MRI slice, Slice index 15, Image size 35x40, Image width 35 mm
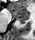

Posterior hippocampus: box(18, 20, 25, 23).
Anterior hippocampus: box(9, 8, 28, 19).